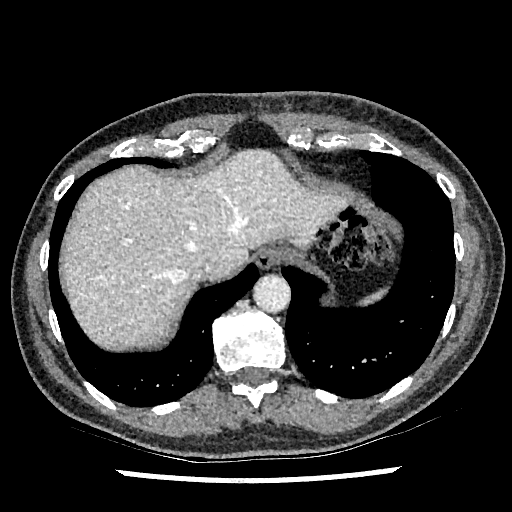
CT image; 512x512
liver: {"x1": 62, "y1": 150, "x2": 348, "y2": 349}